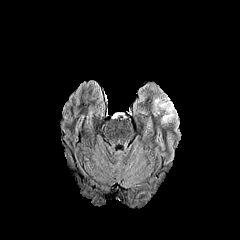
FLAIR MR image.
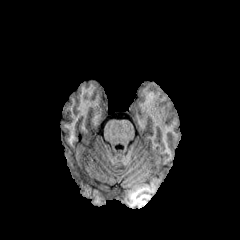
Same slice, T1-weighted MR image.
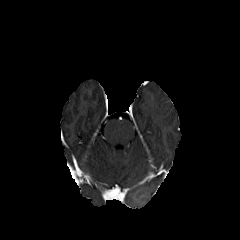
Same slice, post-contrast T1-weighted MRI.
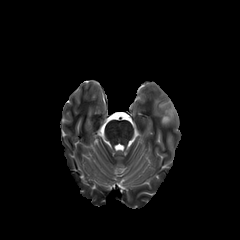
T2-weighted MRI.
240x240 px.
{"edema": ["l=152, t=86, r=178, b=132"]}